240x240. Slice 102 of 155. Head.
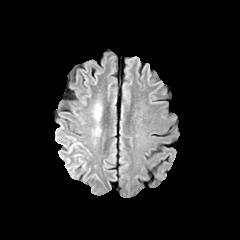
FLAIR MRI.
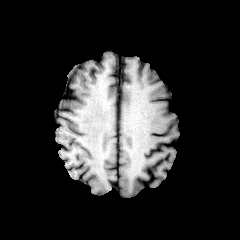
T1-weighted MR image.
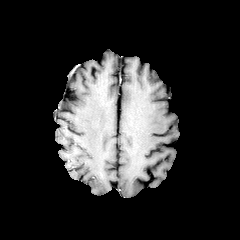
Same slice, post-contrast T1-weighted MRI.
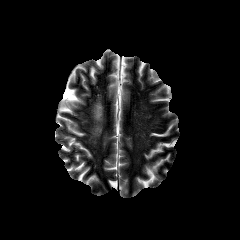
T2-weighted MRI.
edema: l=92, t=97, r=102, b=136